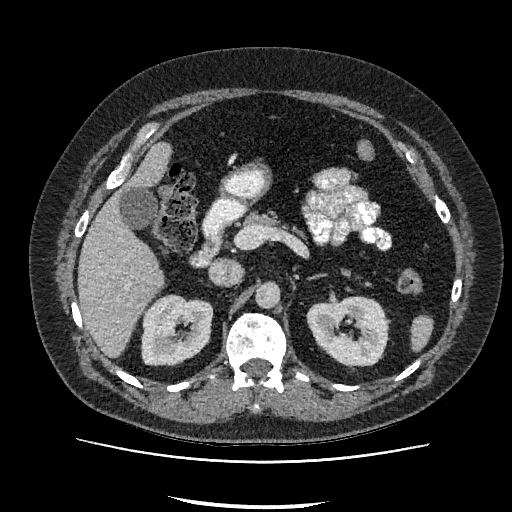 Image size 512x512 | CT image
liver:
  - 78:142:169:356
kidney:
  - 142:296:212:364
  - 308:297:386:364